CT. Slice 614 of 986. Image width 432 mm.

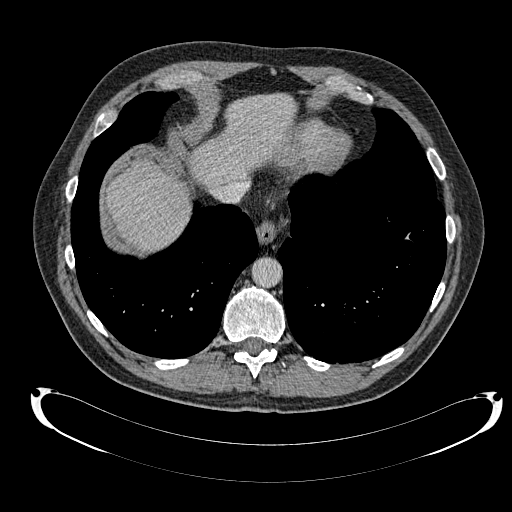 2 liver regions appear at x1=191 y1=94 x2=295 y2=189, x1=105 y1=160 x2=191 y2=250.